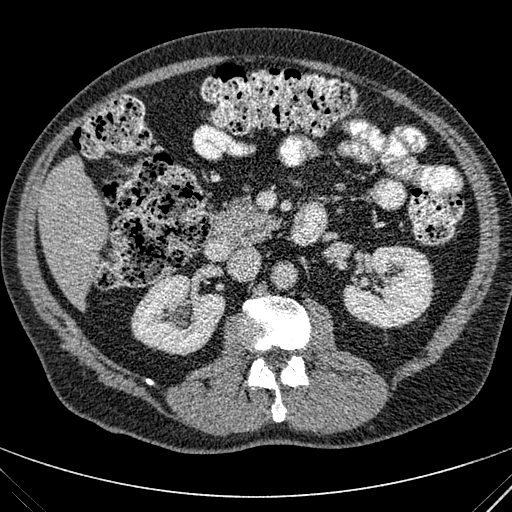
Computed tomography, 512x512, Liver
<segmentation>
  <liver><bbox>38, 158, 107, 309</bbox></liver>
  <kidney><bbox>344, 246, 432, 328</bbox>, <bbox>132, 274, 224, 354</bbox>, <bbox>355, 262, 363, 273</bbox></kidney>
</segmentation>